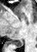

Hippocampus, 37x52 px, Magnetic resonance
The posterior hippocampus lies within box=[12, 41, 22, 47].